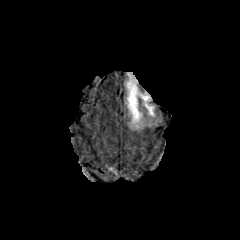
FLAIR MRI.
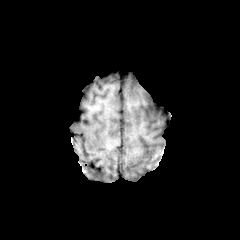
T1-weighted MR.
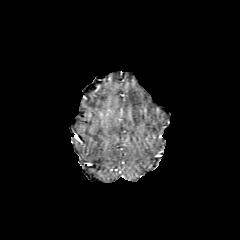
Post-contrast T1-weighted MRI of the same slice.
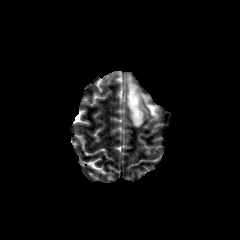
T2-weighted MR image of the same slice.
240x240 px
The edema is located at 126, 74, 154, 127.